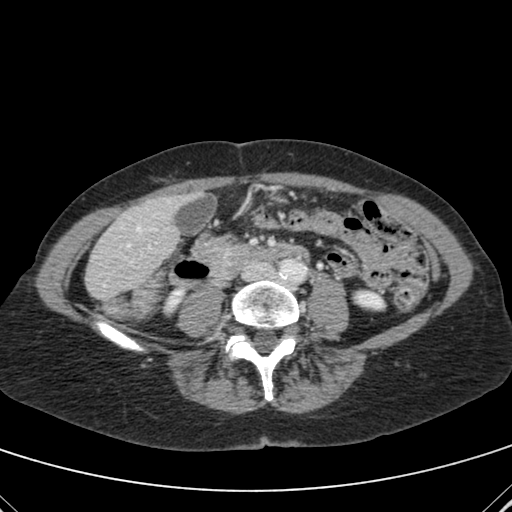

CT slice, Liver
The liver is at bbox(86, 194, 193, 299). 2 kidney regions appear at bbox(168, 290, 182, 307); bbox(358, 293, 382, 307).